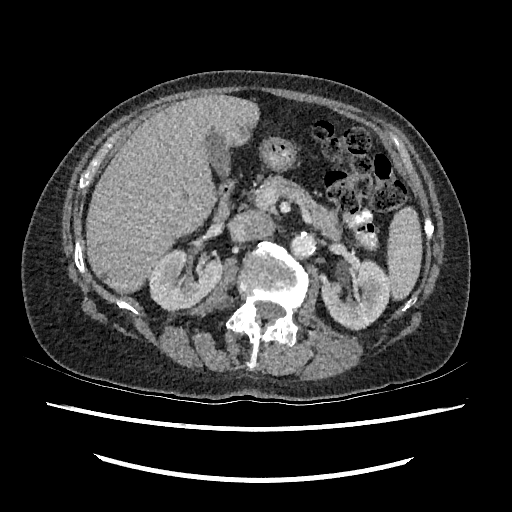

CT scan slice
Kidney: <box>149,250,222,309</box>, <box>322,257,390,329</box>.
Liver: <box>86,95,258,293</box>.